Thorax; CT scan slice

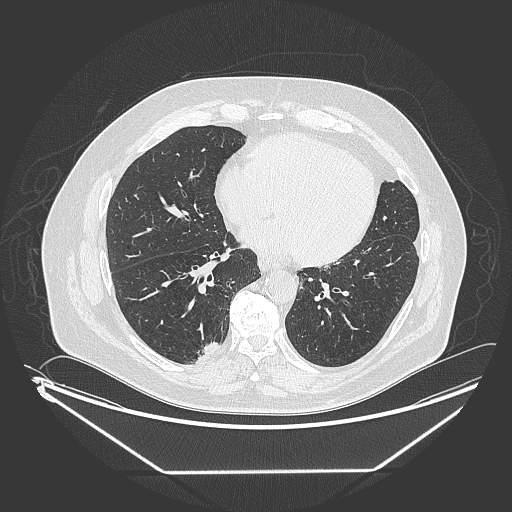
{"lung_tumor": ["(190, 341, 220, 363)"]}